Slice index 28, Abdomen, Image width 436 mm, CT slice

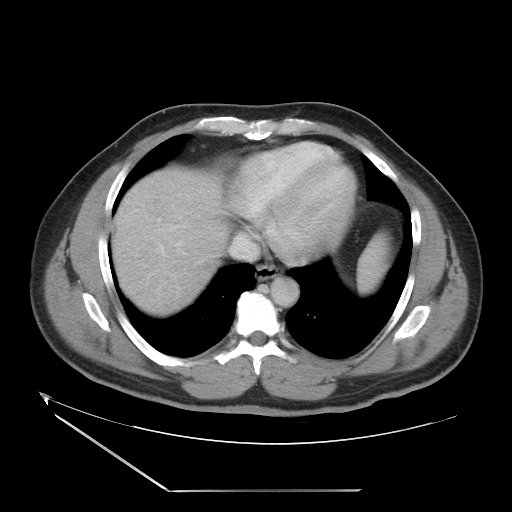 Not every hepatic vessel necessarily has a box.
hepatic vessel: x1=160, y1=246, x2=163, y2=251; x1=176, y1=241, x2=182, y2=245; x1=168, y1=226, x2=177, y2=231; x1=230, y1=235, x2=255, y2=261